Brain | Image width 240 mm | Image size 240x240
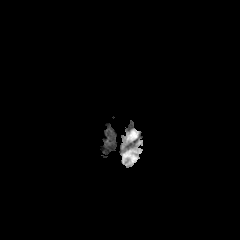
FLAIR magnetic resonance.
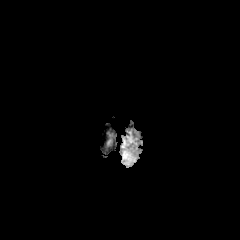
T1-weighted MR image.
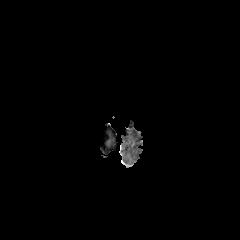
Post-contrast T1-weighted magnetic resonance.
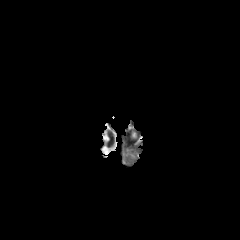
T2-weighted MRI of the same slice.
Edema — box(128, 131, 138, 142); box(126, 155, 136, 165).